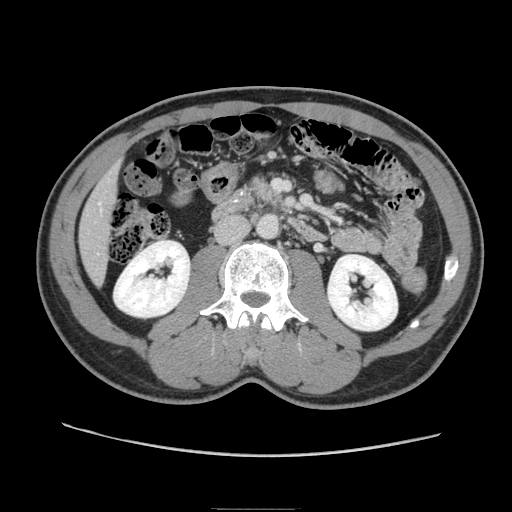
Image size 512x512 | CT scan slice

<segmentation>
  <pancreas>249, 174, 281, 209</pancreas>
</segmentation>